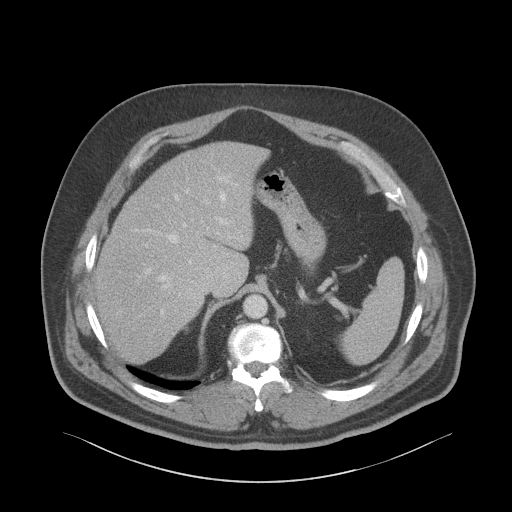

CT. Abdomen. liver: [x1=96, y1=143, x2=264, y2=361]